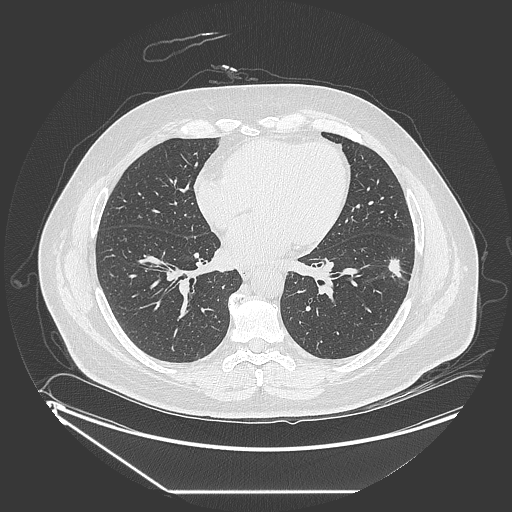 512x512 px; Computed tomography

Lung tumor: 389,259,400,276.